Brain | Slice 64/155
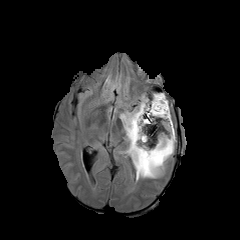
FLAIR MR.
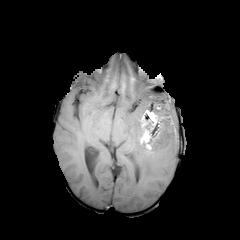
T1-weighted magnetic resonance.
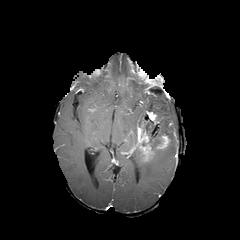
Same slice, post-contrast T1-weighted MRI.
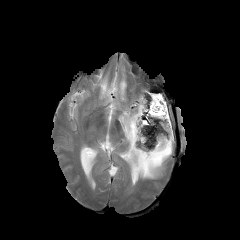
Same slice, T2-weighted magnetic resonance.
enhancing tumor: 138 127 146 141, 140 147 153 161, 157 136 169 148, 124 146 135 155 | non-enhancing tumor core: 132 104 158 151 | edema: 100 80 175 181